512x512, CT slice, Field of view 477x477 mm, Abdomen
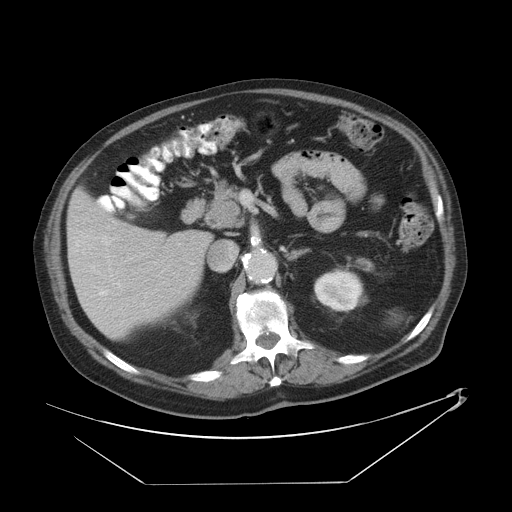 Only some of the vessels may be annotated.
Segmented structures:
- hepatic vessel: region(75, 241, 85, 246); region(134, 229, 135, 230); region(102, 236, 115, 244); region(70, 261, 72, 265); region(95, 237, 97, 239); region(76, 231, 82, 233); region(113, 222, 116, 224)